Image width 396 mm | Slice 73/101 | CT

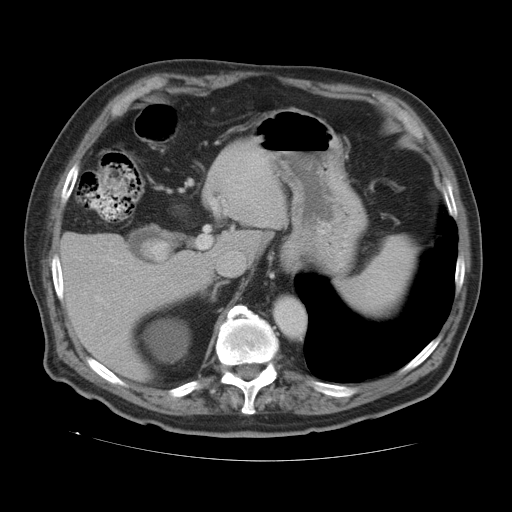

<segmentation>
  <spleen>(336,238,417,317)</spleen>
</segmentation>